FLAIR MR image.
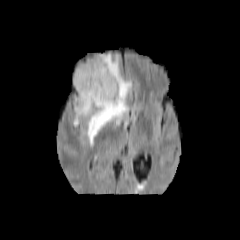
T1-weighted MRI.
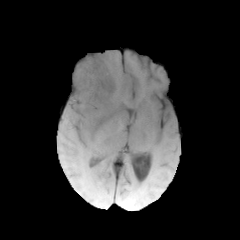
Post-contrast T1-weighted MR.
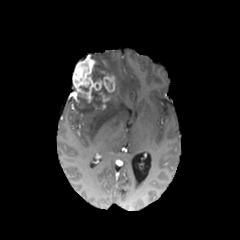
T2-weighted magnetic resonance.
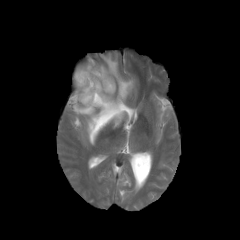
Head; Image size 240x240
Enhancing tumor = [70,54,116,103].
Edema = [74,53,132,143].
Non-enhancing tumor core = [102,80,118,98], [68,91,106,113], [91,55,113,81].